Slice 492/629. Liver. Computed tomography. Field of view 400x400 mm.
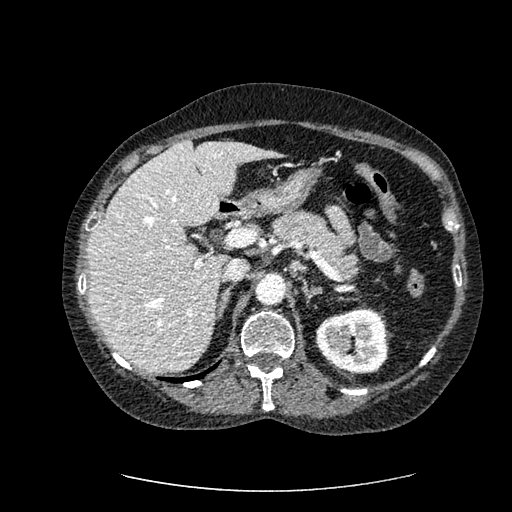
{
  "liver": [
    "<box>88,139,283,373</box>"
  ],
  "kidney": [
    "<box>317,309,386,372</box>"
  ]
}